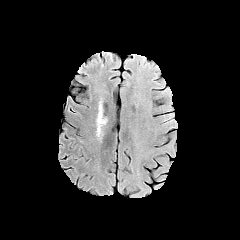
FLAIR MR image.
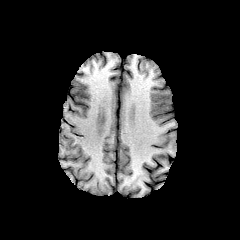
T1-weighted MR image.
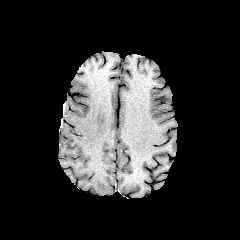
Same slice, post-contrast T1-weighted MRI.
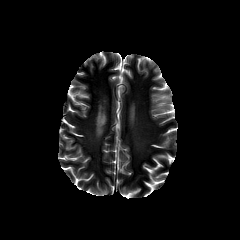
T2-weighted MR of the same slice.
Brain
Edema = {"x1": 97, "y1": 101, "x2": 102, "y2": 123}.